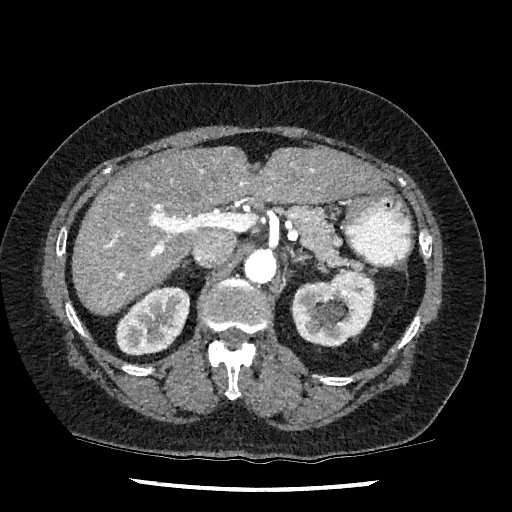
Abdomen; CT slice

Liver — [72, 146, 389, 315].
Kidney — [292, 270, 373, 345], [117, 288, 189, 354].